Head; 240x240 px
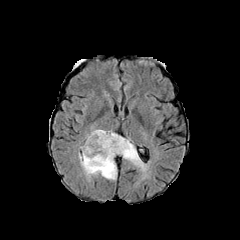
FLAIR MR image.
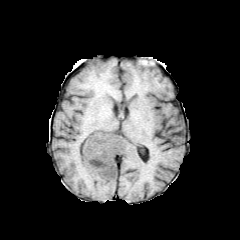
T1-weighted magnetic resonance.
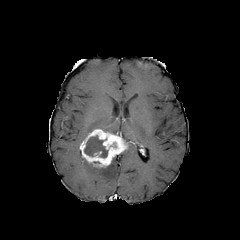
Post-contrast T1-weighted MR of the same slice.
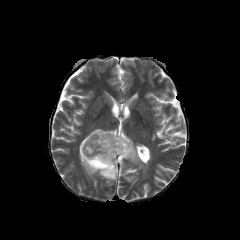
T2-weighted MRI.
2 edema regions are located at bbox(120, 143, 147, 171); bbox(78, 152, 117, 180). The enhancing tumor appears at bbox(79, 129, 132, 168). The non-enhancing tumor core lies within bbox(85, 136, 107, 157).